CT slice. 512x512. Slice index 212. 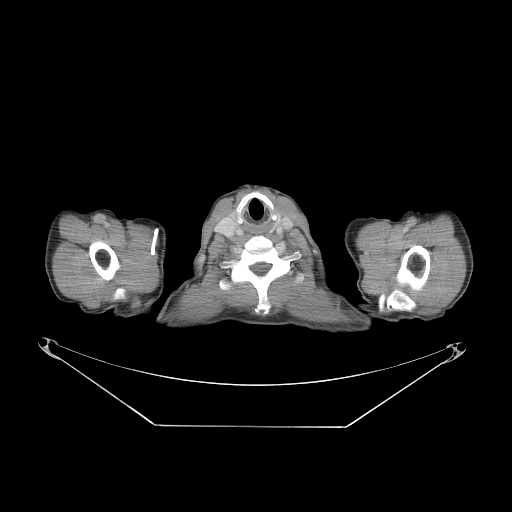

Bone: {"x1": 396, "y1": 246, "x2": 429, "y2": 290}, {"x1": 115, "y1": 289, "x2": 123, "y2": 298}, {"x1": 387, "y1": 289, "x2": 414, "y2": 309}, {"x1": 220, "y1": 281, "x2": 229, "y2": 289}, {"x1": 229, "y1": 236, "x2": 289, "y2": 308}, {"x1": 379, "y1": 295, "x2": 384, "y2": 308}, {"x1": 89, "y1": 241, "x2": 119, "y2": 280}.